FLAIR magnetic resonance.
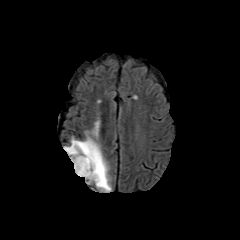
T1-weighted magnetic resonance.
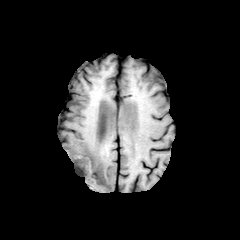
Post-contrast T1-weighted MR.
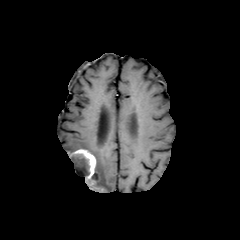
T2-weighted MR.
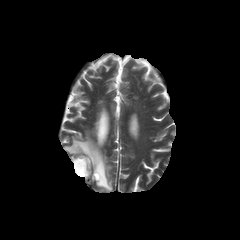
240x240 px.
Annotated regions:
- edema: 64 126 112 191
- non-enhancing tumor core: 70 153 89 176
- enhancing tumor: 73 149 95 179